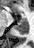

Medial temporal lobe | Magnetic resonance

Posterior hippocampus — 14 20 27 34.
Anterior hippocampus — 20 19 26 19.